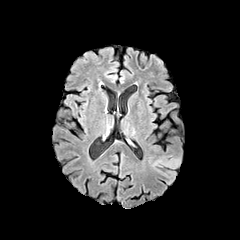
FLAIR MRI.
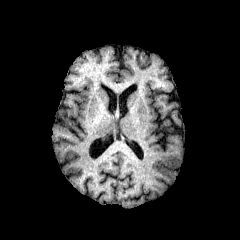
T1-weighted MRI.
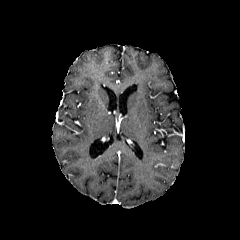
Post-contrast T1-weighted MRI.
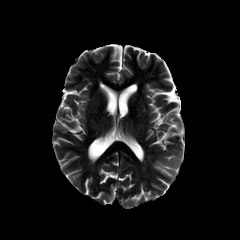
T2-weighted MR.
The edema is located at x1=147 y1=154 x2=181 y2=177.